CT scan slice, Slice 60 of 105, 512x512, Field of view 435x435 mm

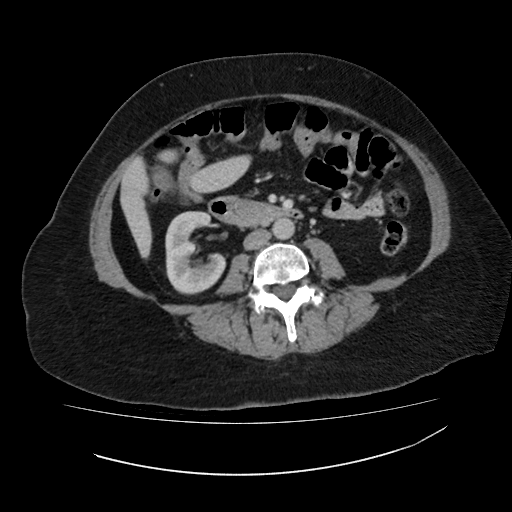

Kidney — x1=166, y1=211, x2=225, y2=293.
Liver — x1=121, y1=158, x2=151, y2=256; x1=190, y1=157, x2=248, y2=192; x1=162, y1=152, x2=174, y2=160.